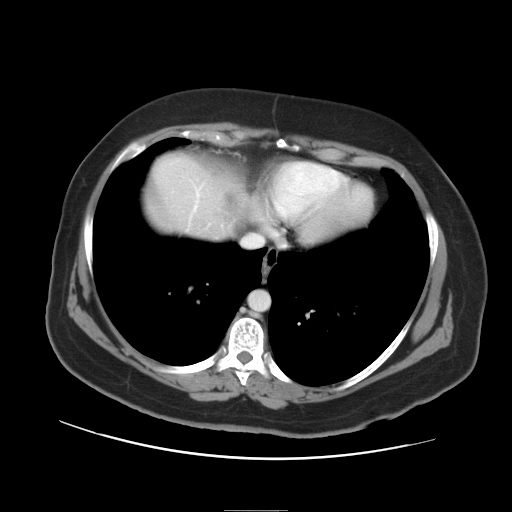

CT scan slice, Abdomen
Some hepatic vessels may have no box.
hepatic vessel: 242 234 263 247 | liver tumor: 222 191 240 216